FLAIR MR image.
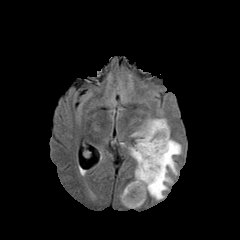
T1-weighted magnetic resonance.
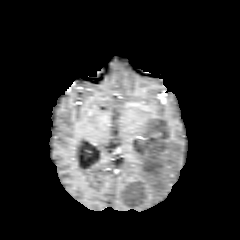
Post-contrast T1-weighted magnetic resonance.
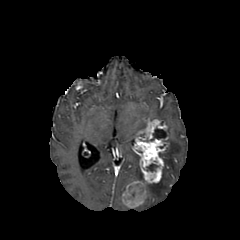
T2-weighted MRI.
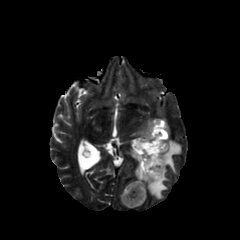
{"edema": ["147, 138, 181, 200", "129, 147, 142, 179"], "non-enhancing_tumor_core": ["153, 129, 167, 138"], "enhancing_tumor": ["120, 120, 169, 207"]}